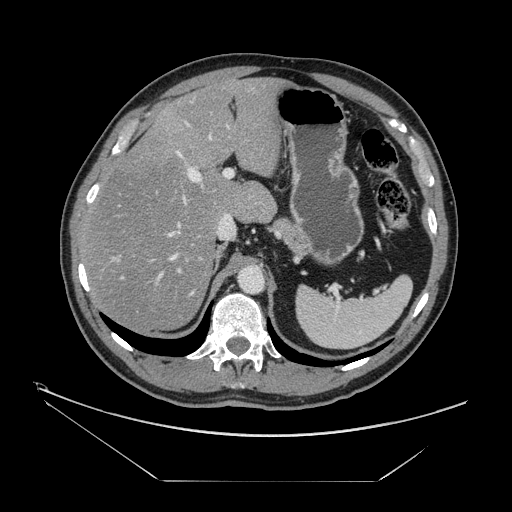 CT slice. Liver.
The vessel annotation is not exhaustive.
Findings:
- hepatic vessel: left=170, top=233, right=173, bottom=234; left=186, top=123, right=187, bottom=124; left=158, top=274, right=161, bottom=277; left=188, top=169, right=200, bottom=181; left=183, top=199, right=185, bottom=202; left=171, top=256, right=175, bottom=258; left=177, top=152, right=180, bottom=155